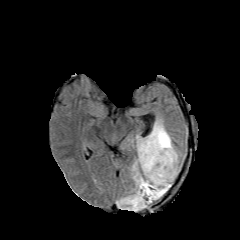
FLAIR MRI.
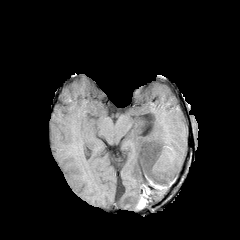
T1-weighted MR image.
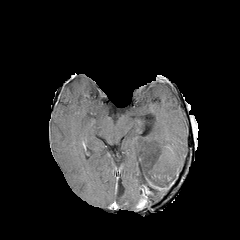
Post-contrast T1-weighted MRI.
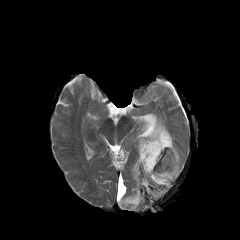
Same slice, T2-weighted MR.
Image size 240x240 | Head
Edema at [144,186,168,207], [117,118,181,210].
Non-enhancing tumor core at [157,182,171,190], [140,186,150,197], [151,150,159,167].